CT scan slice; Slice 106/547
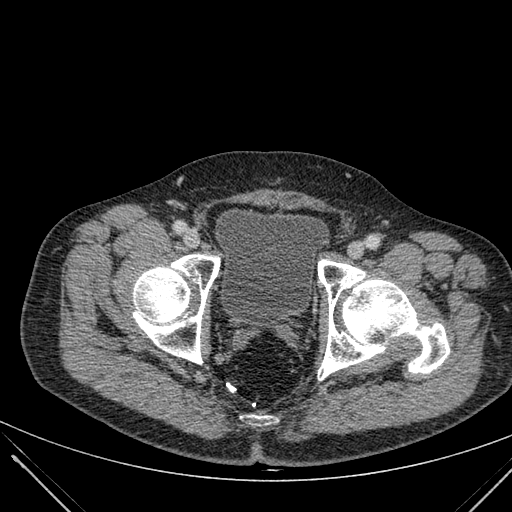
<segmentation>
  <urinary_bladder>[215, 209, 328, 320]</urinary_bladder>
</segmentation>